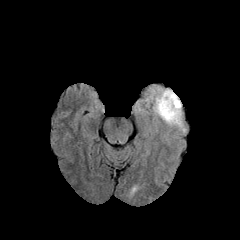
FLAIR magnetic resonance.
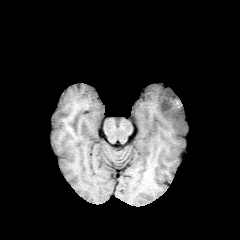
T1-weighted MR.
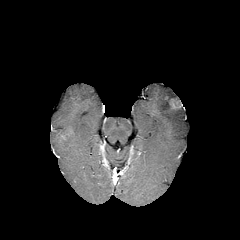
Post-contrast T1-weighted MRI.
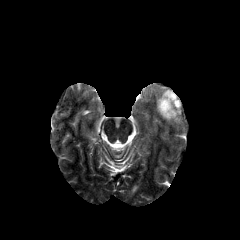
T2-weighted MR image of the same slice.
Annotated regions:
• edema: (135, 84, 187, 141)
• enhancing tumor: (170, 99, 181, 110)